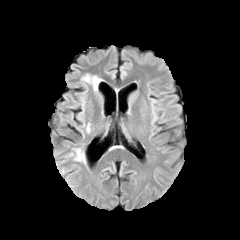
FLAIR MRI.
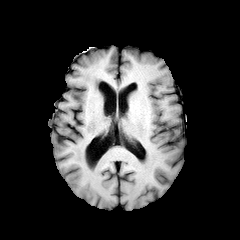
T1-weighted MR of the same slice.
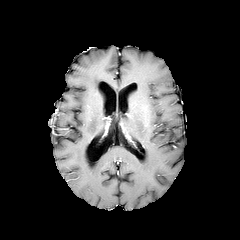
Post-contrast T1-weighted magnetic resonance.
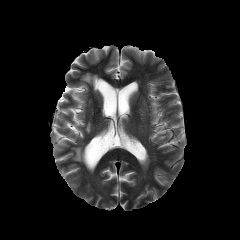
Same slice, T2-weighted MR.
Head
Annotated regions:
• edema: (81, 74, 102, 93), (71, 147, 85, 163), (80, 95, 86, 113)